FLAIR MRI.
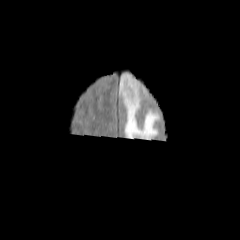
T1-weighted MR.
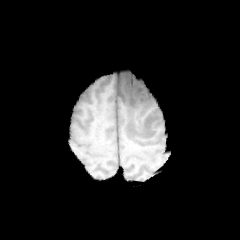
Post-contrast T1-weighted MR.
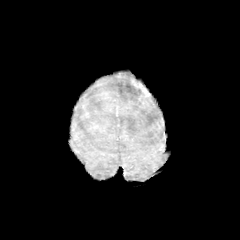
T2-weighted MR image.
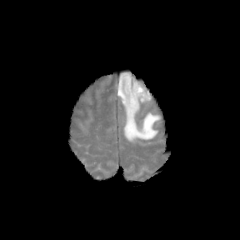
Head
The edema is at (117, 72, 161, 141). The enhancing tumor is bounded by (131, 80, 147, 93).